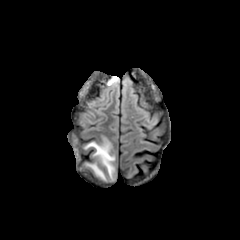
FLAIR MRI.
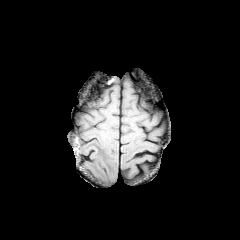
T1-weighted MR image of the same slice.
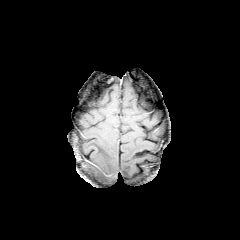
Post-contrast T1-weighted MR of the same slice.
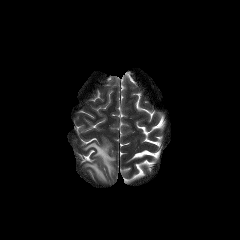
T2-weighted MRI.
Segmented structures:
- edema: bbox=[84, 139, 115, 180]; bbox=[86, 162, 106, 180]